CT, 512x512

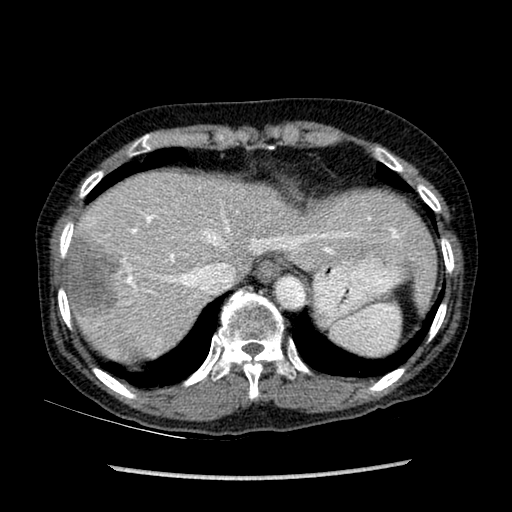
liver lesion: 66:234:125:317 | liver: 73:169:436:360